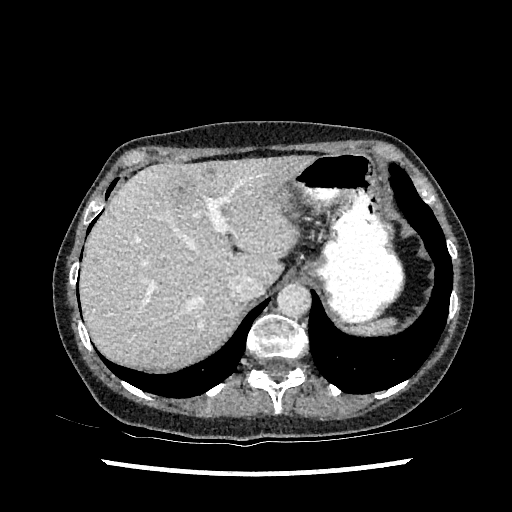
CT
The liver is located at region(80, 157, 314, 368). 4 hepatic lesion regions are bounded by region(274, 193, 279, 205); region(168, 174, 195, 204); region(204, 167, 215, 174); region(82, 304, 92, 311).